FLAIR MR.
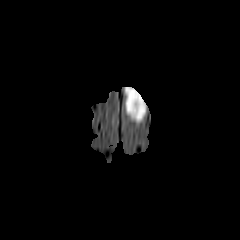
T1-weighted magnetic resonance.
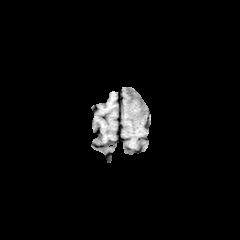
Post-contrast T1-weighted magnetic resonance.
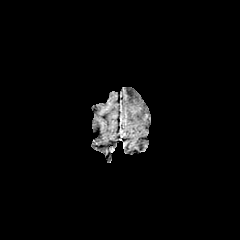
T2-weighted magnetic resonance.
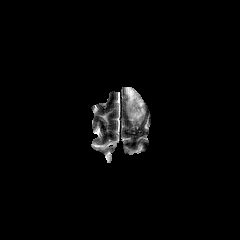
Head.
Edema at (124,87,146,126).